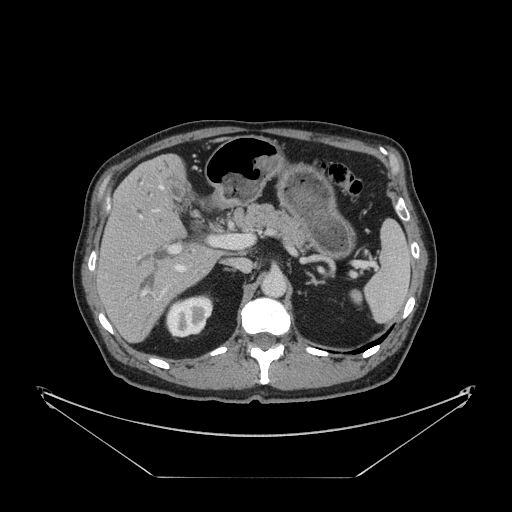
Liver; CT
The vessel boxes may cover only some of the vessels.
8 hepatic vessel regions are located at bbox(209, 234, 253, 247); bbox(169, 245, 180, 253); bbox(153, 209, 158, 211); bbox(139, 216, 141, 217); bbox(141, 290, 146, 294); bbox(159, 186, 162, 189); bbox(159, 289, 165, 297); bbox(175, 265, 185, 271).